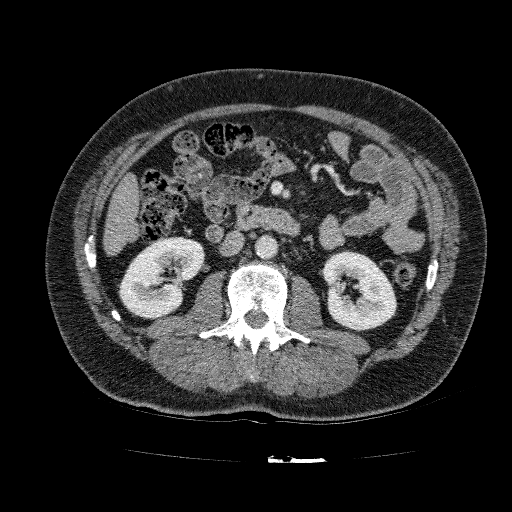

Image size 512x512; CT scan slice
Segmented structures:
- kidney: left=323, top=252, right=395, bottom=329; left=120, top=238, right=203, bottom=317
- liver: left=104, top=173, right=138, bottom=255